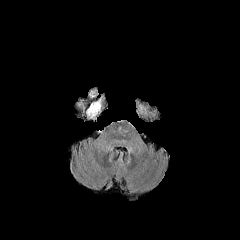
FLAIR MRI.
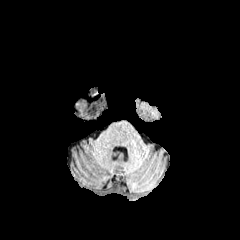
T1-weighted MR.
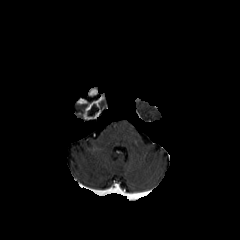
Same slice, post-contrast T1-weighted magnetic resonance.
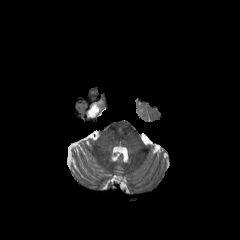
T2-weighted MR image.
Head
{"enhancing_tumor": ["left=88, top=87, right=98, bottom=96", "left=77, top=93, right=107, bottom=122"], "non-enhancing_tumor_core": ["left=74, top=101, right=87, bottom=117", "left=84, top=95, right=98, bottom=102", "left=87, top=103, right=98, bottom=116"]}